Image size 512x512, Image width 360 mm, CT, Abdomen, Slice 195 of 343
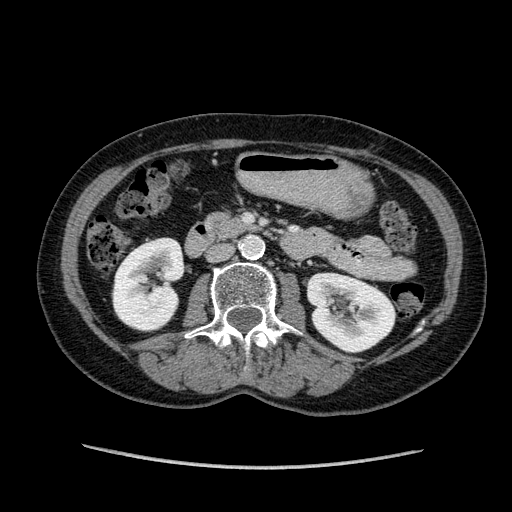 kidney: (x1=113, y1=238, x2=183, y2=329), (x1=308, y1=273, x2=394, y2=351)